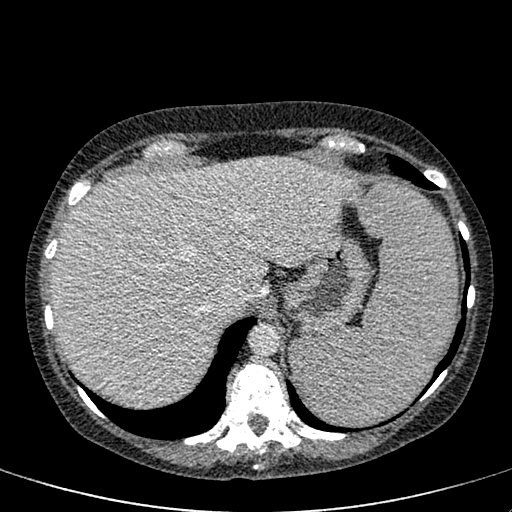 CT scan slice. Liver. 512x512. The liver appears at 54,158,354,405.